Computed tomography | 512x512 px | Slice 474 of 836 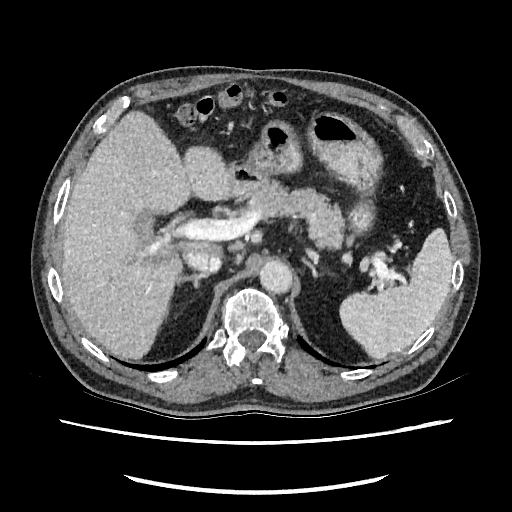 liver_lesion:
  - box=[132, 210, 158, 245]
  - box=[143, 243, 183, 267]
liver:
  - box=[183, 241, 209, 248]
  - box=[63, 112, 231, 358]